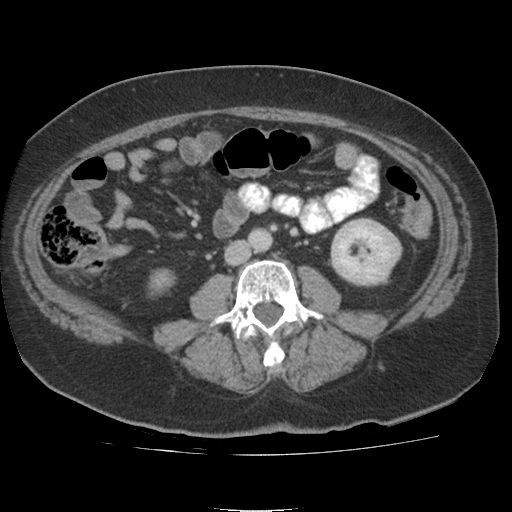
CT
Kidney: bounding box bbox(333, 221, 398, 283).